Field of view 496x496 mm | 512x512 | Slice index 39 | CT scan slice 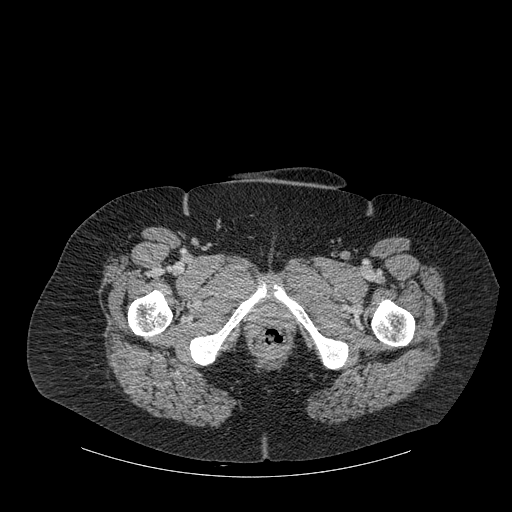
{"bone": ["(371, 300, 414, 346)", "(190, 282, 266, 365)", "(128, 290, 172, 336)", "(274, 285, 348, 368)"]}